Computed tomography, 512x512, Chest 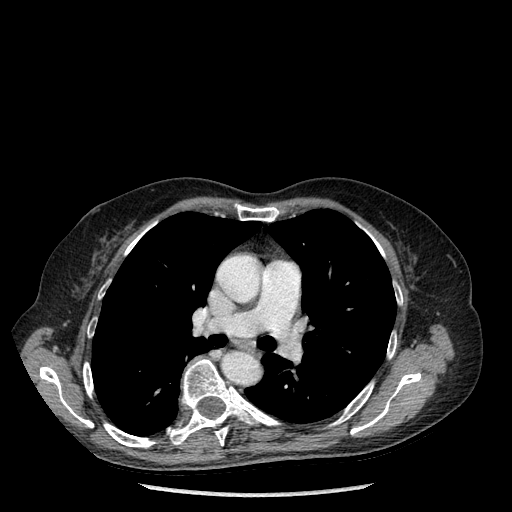
Bone at [215, 426, 228, 445], [83, 362, 93, 397], [235, 204, 279, 221], [98, 281, 109, 298], [364, 228, 385, 257], [39, 366, 93, 427], [331, 382, 373, 425], [167, 359, 280, 444], [124, 221, 157, 255], [104, 423, 155, 447], [393, 282, 402, 304], [87, 318, 96, 337], [350, 372, 421, 435], [387, 332, 396, 358].
Lung at [245, 209, 396, 422], [91, 212, 261, 435].